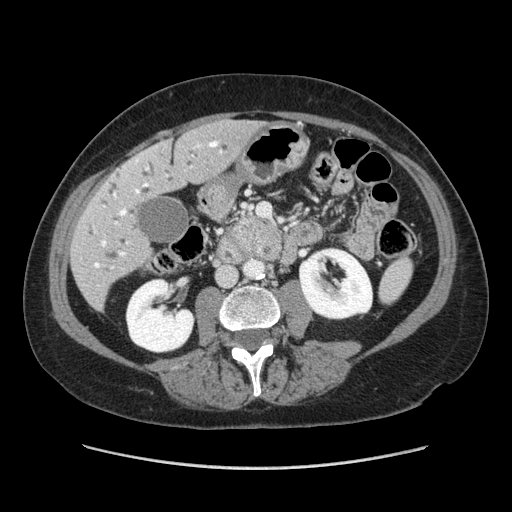
CT image, 512x512 px
The pancreas lies within 227, 212, 269, 258.